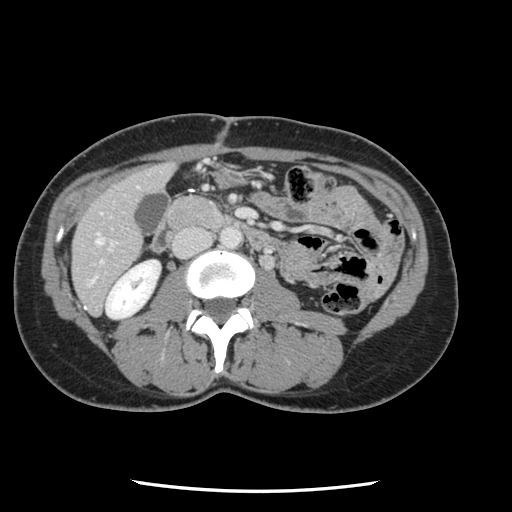
CT

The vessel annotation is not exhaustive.
Segmented structures:
- hepatic vessel: bbox(88, 277, 94, 284); bbox(99, 260, 102, 263); bbox(109, 242, 113, 249); bbox(96, 234, 101, 244)